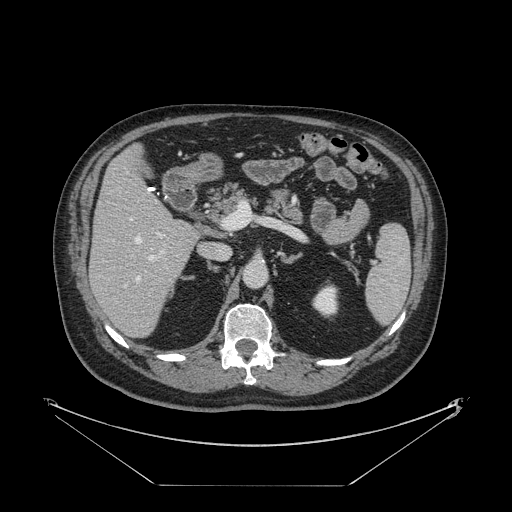
CT slice; 512x512
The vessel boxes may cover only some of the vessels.
3 hepatic vessel regions are located at box(148, 255, 153, 259); box(129, 218, 131, 219); box(157, 233, 163, 235).